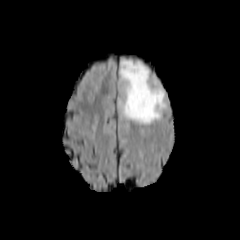
FLAIR magnetic resonance.
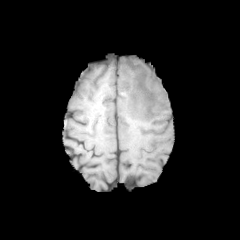
T1-weighted MRI of the same slice.
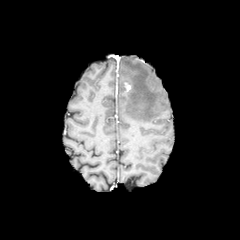
Post-contrast T1-weighted magnetic resonance of the same slice.
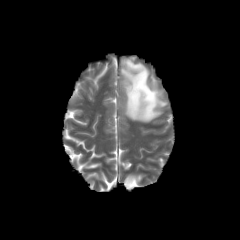
T2-weighted MR of the same slice.
Head.
Edema at 119,59,165,123.